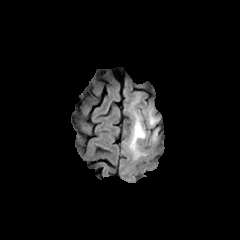
FLAIR MR.
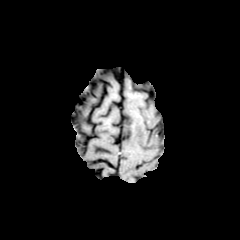
T1-weighted MR image.
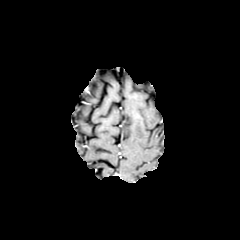
Post-contrast T1-weighted magnetic resonance.
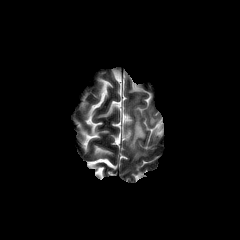
Same slice, T2-weighted MR image.
{
  "edema": [
    "126 109 157 158"
  ]
}